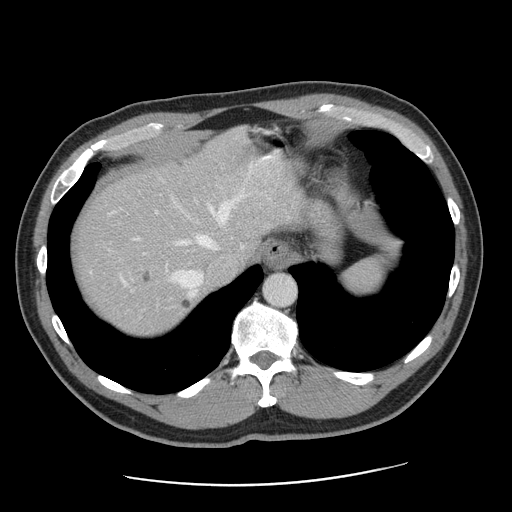 CT image, Abdomen

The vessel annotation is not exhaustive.
Hepatic vessel — {"x1": 171, "y1": 235, "x2": 247, "y2": 297}, {"x1": 209, "y1": 189, "x2": 252, "y2": 220}, {"x1": 124, "y1": 281, "x2": 128, "y2": 284}, {"x1": 249, "y1": 165, "x2": 251, "y2": 175}.
Liver tumor — {"x1": 140, "y1": 268, "x2": 152, "y2": 284}, {"x1": 179, "y1": 298, "x2": 192, "y2": 310}.